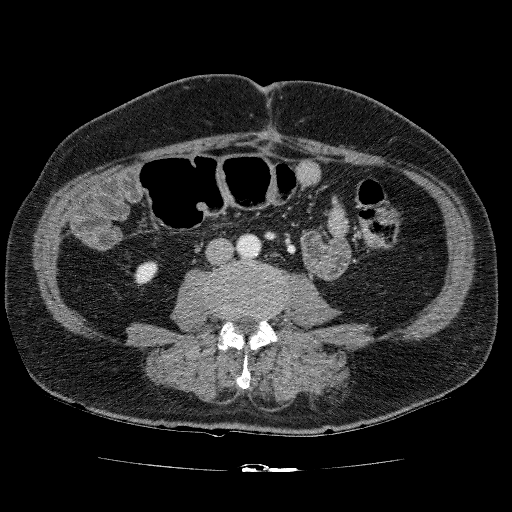 CT. Abdomen.

The kidney lies within 135:262:156:284.